Head
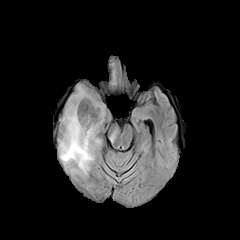
FLAIR MR image.
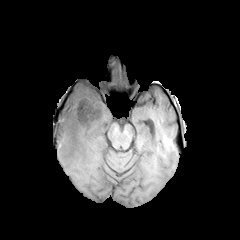
T1-weighted magnetic resonance of the same slice.
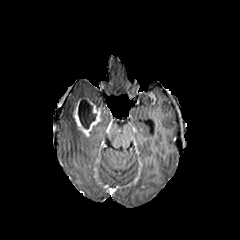
Post-contrast T1-weighted MR of the same slice.
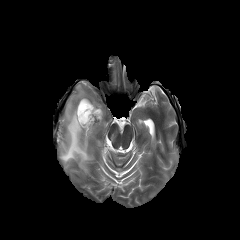
T2-weighted magnetic resonance.
Non-enhancing tumor core — 74:100:101:127.
Enhancing tumor — 92:104:100:119, 73:105:93:136.
Edema — 59:86:106:173.